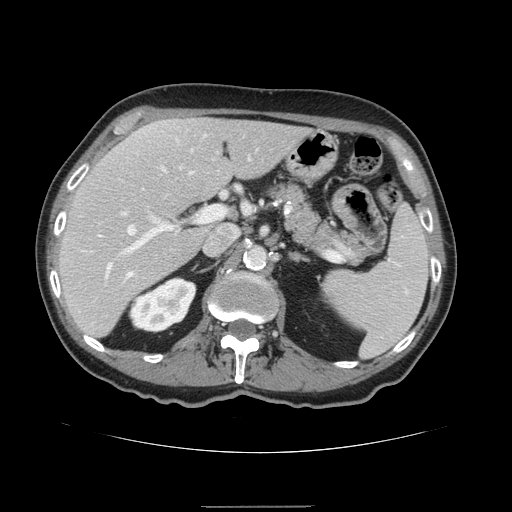 512x512 px, Computed tomography

Spleen — [323,206,429,358].